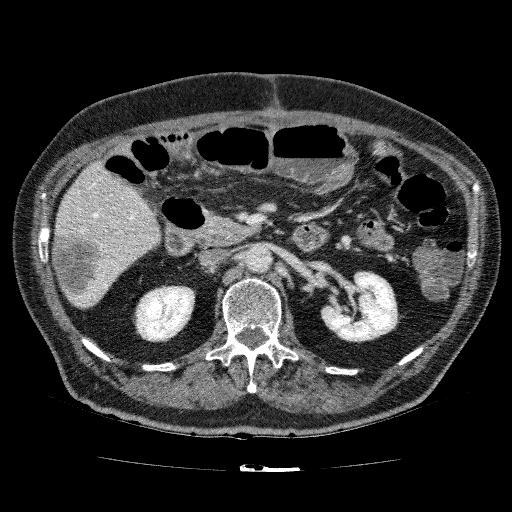

Abdomen; Image size 512x512; Computed tomography
liver_lesion:
  - <bbox>149, 237, 161, 248</bbox>
  - <bbox>52, 231, 102, 295</bbox>
kidney:
  - <bbox>135, 286, 194, 341</bbox>
  - <bbox>321, 271, 397, 341</bbox>
liver:
  - <bbox>54, 159, 163, 309</bbox>